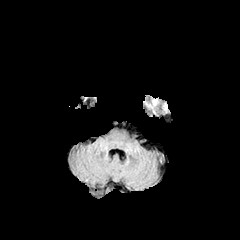
FLAIR MR.
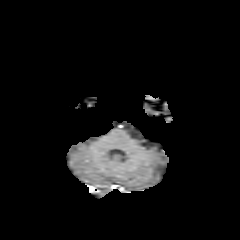
Same slice, T1-weighted magnetic resonance.
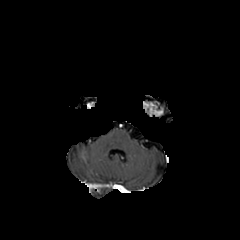
Post-contrast T1-weighted MR.
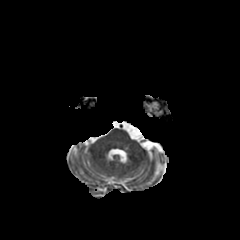
T2-weighted MRI.
240x240. Head.
The enhancing tumor lies within rect(144, 102, 162, 113).